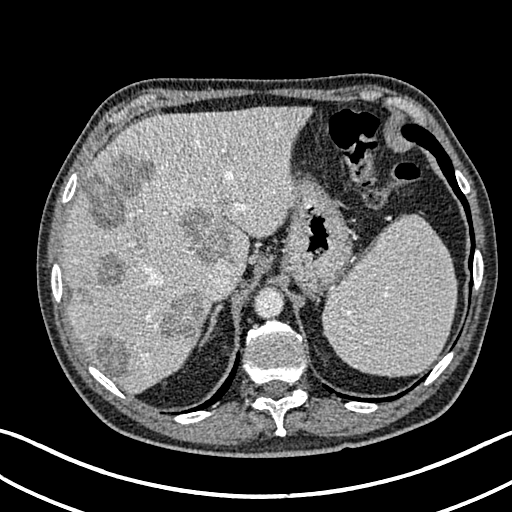

CT slice
Liver = x1=63 y1=108 x2=309 y2=390.
Hepatic lesion = x1=98 y1=252 x2=125 y2=286, x1=179 y1=206 x2=231 y2=264, x1=131 y1=222 x2=146 y2=241, x1=81 y1=153 x2=155 y2=228, x1=79 y1=276 x2=91 y2=301, x1=159 y1=290 x2=204 y2=341, x1=94 y1=336 x2=130 y2=377.